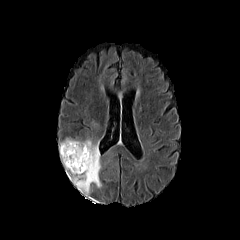
FLAIR MR image.
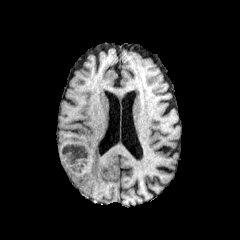
Same slice, T1-weighted MRI.
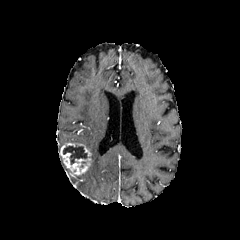
Post-contrast T1-weighted MRI.
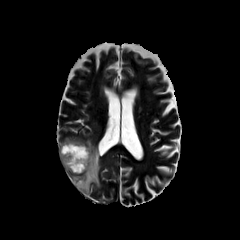
T2-weighted MR image.
Head
Edema = [60,137,102,196].
Non-enhancing tumor core = [62,145,87,164].
Enhancing tumor = [60,142,91,176].